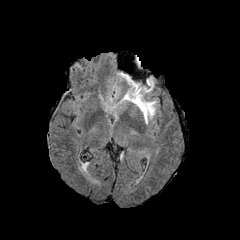
FLAIR MR.
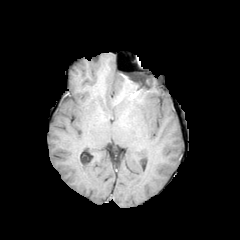
T1-weighted MR image.
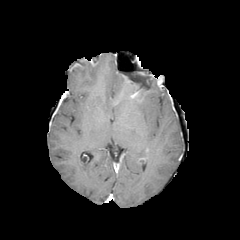
Same slice, post-contrast T1-weighted magnetic resonance.
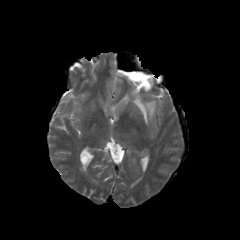
Same slice, T2-weighted MR image.
Image size 240x240; Brain
edema:
  - box(118, 72, 157, 124)
non-enhancing_tumor_core:
  - box(130, 77, 149, 88)